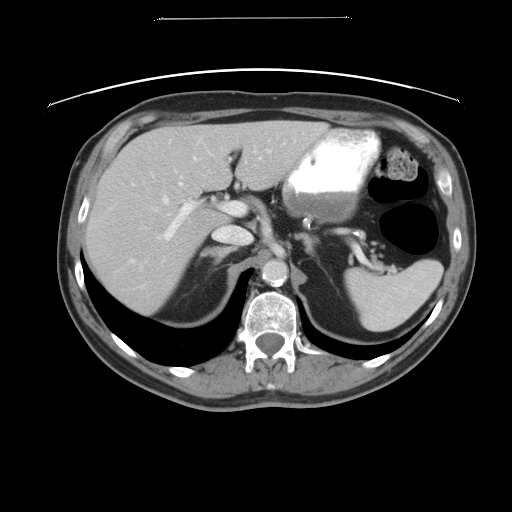

Liver; CT image
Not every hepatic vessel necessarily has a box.
Most prominent 15 of 18 hepatic vessel regions — region(179, 175, 183, 185); region(259, 156, 261, 158); region(140, 265, 142, 269); region(213, 226, 252, 242); region(152, 207, 156, 210); region(143, 180, 144, 182); region(180, 199, 196, 219); region(163, 196, 169, 203); region(245, 160, 247, 162); region(129, 259, 134, 262); region(152, 173, 153, 176); region(161, 225, 171, 239); region(283, 142, 285, 144); region(139, 284, 144, 286); region(222, 203, 245, 214).